FLAIR magnetic resonance.
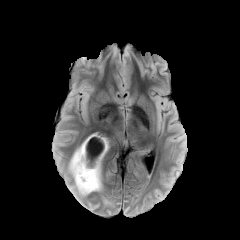
T1-weighted MR image.
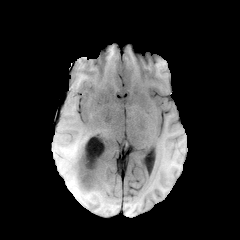
Post-contrast T1-weighted magnetic resonance.
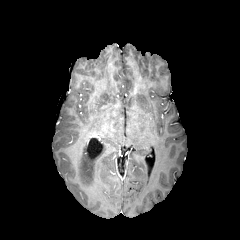
T2-weighted magnetic resonance.
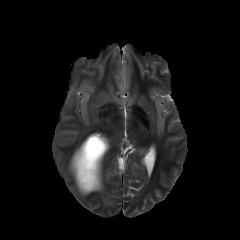
Image size 240x240, Head
The enhancing tumor is at region(83, 184, 97, 191). The non-enhancing tumor core lies within region(74, 140, 106, 188). 2 edema regions appear at region(94, 168, 102, 191); region(68, 155, 88, 196).